Slice 213 of 574, CT slice
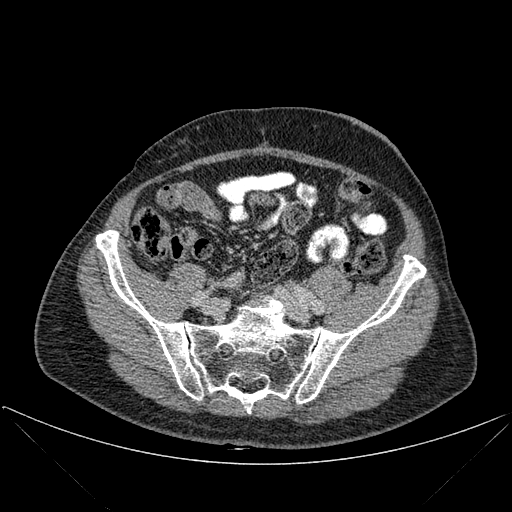
The bone is located at [96,230,426,413].